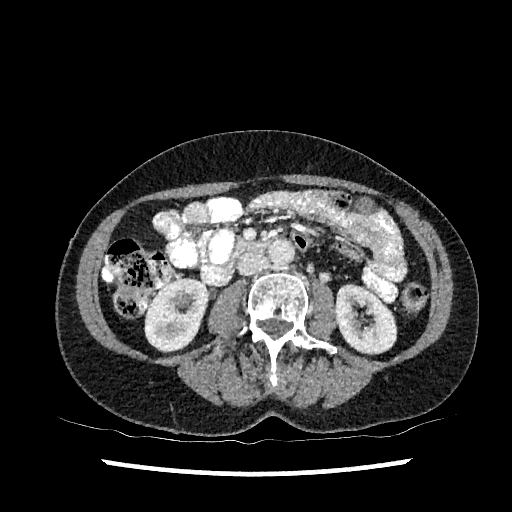
CT scan slice. Abdomen. • kidney: rect(336, 285, 395, 352); rect(145, 279, 207, 350)